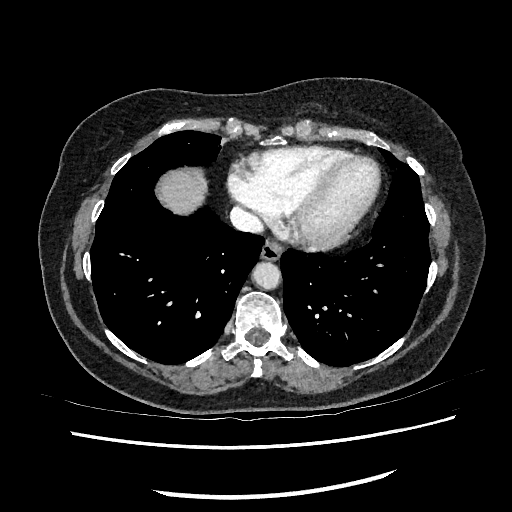
Image size 512x512; CT slice; Abdomen
liver: [160, 170, 203, 212]